CT slice
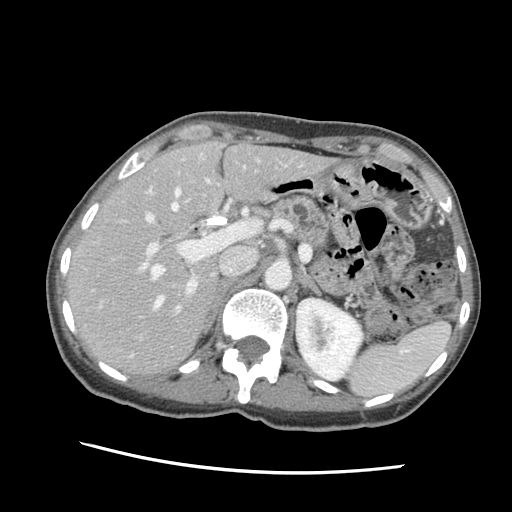

Pancreas: 272,196,329,248.